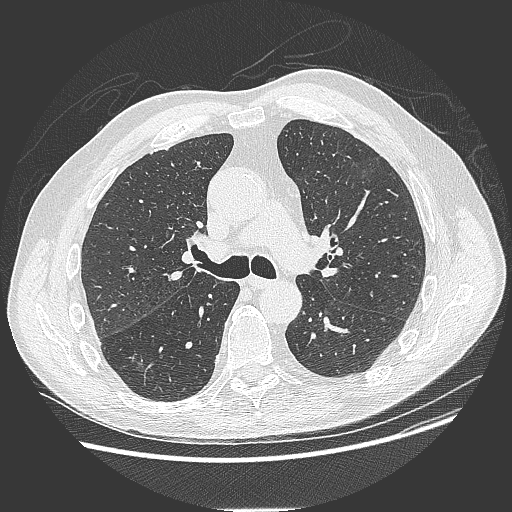

CT scan slice

lung tumor: 135, 362, 144, 371